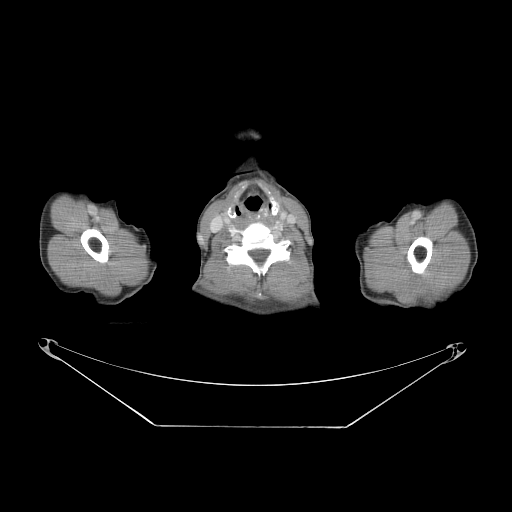 512x512, CT
bone:
  - 226,223,289,276
  - 81,229,108,262
  - 407,237,432,273